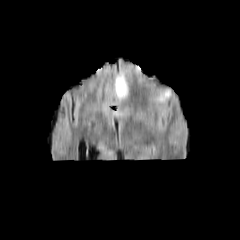
FLAIR MR.
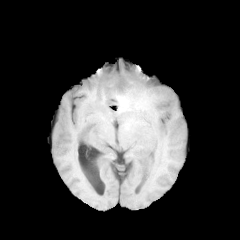
Same slice, T1-weighted MR.
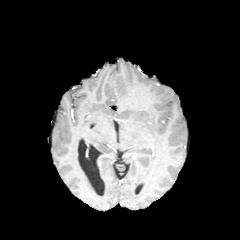
Post-contrast T1-weighted MR image of the same slice.
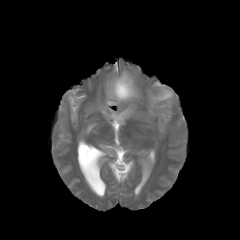
T2-weighted MR image of the same slice.
{"edema": ["(x1=110, y1=72, x2=172, y2=102)"]}